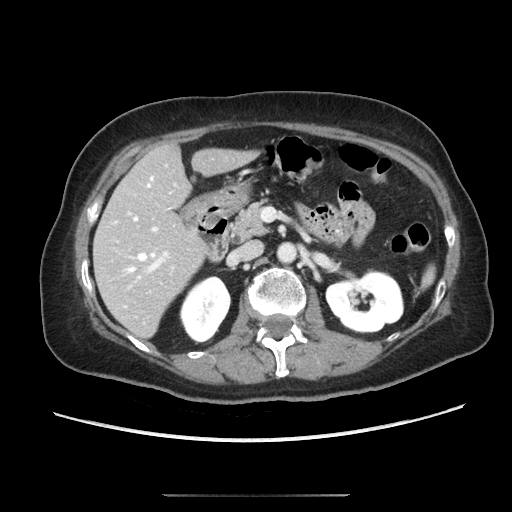
CT scan slice. 512x512 px.
{"pancreas": ["233:204:265:240"]}